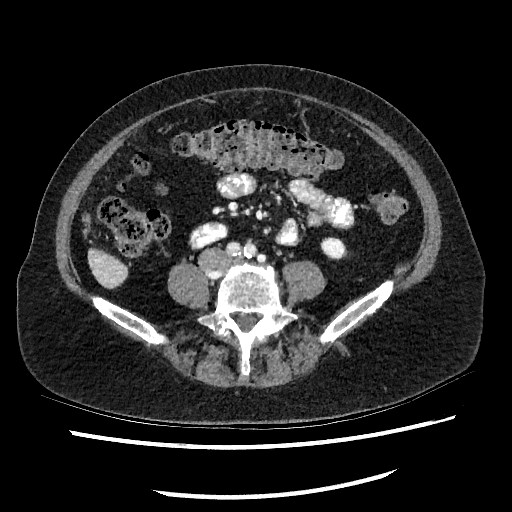 CT image. Liver.

Liver — x1=87, y1=248, x2=127, y2=286.
Kidney — x1=322, y1=239, x2=343, y2=257.